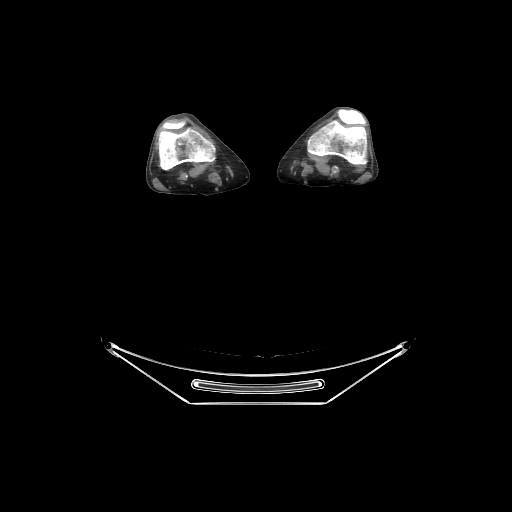
CT

2 bone regions are bounded by l=159, t=120, r=214, b=169; l=308, t=109, r=366, b=164.